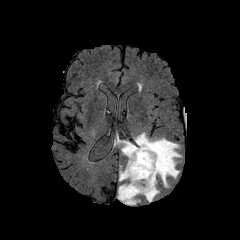
FLAIR magnetic resonance.
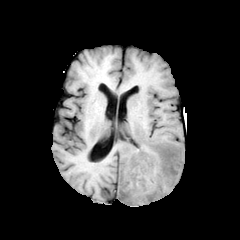
T1-weighted MRI of the same slice.
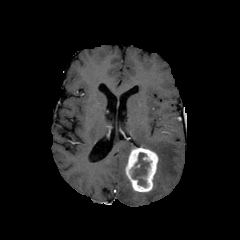
Post-contrast T1-weighted magnetic resonance.
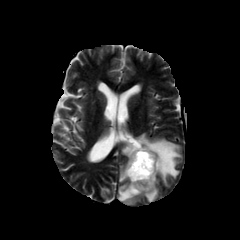
T2-weighted MRI.
240x240 px
non-enhancing tumor core: 135:153:147:175 | edema: 117:132:182:204, 118:164:128:182, 113:134:133:156 | enhancing tumor: 125:146:159:192